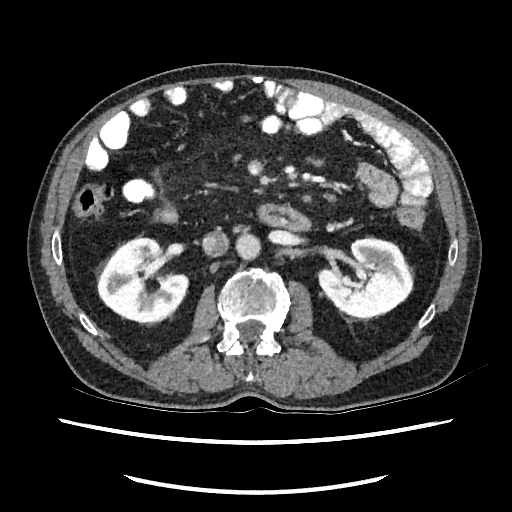

CT image; Abdomen
Annotated regions:
- kidney: (left=97, top=237, right=188, bottom=324), (left=318, top=238, right=413, bottom=320)